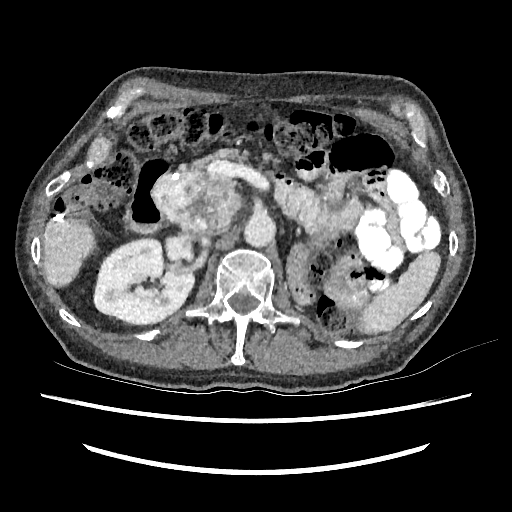 Image size 512x512. CT slice.
Liver at (x1=43, y1=220, x2=94, y2=286).
Kidney at (x1=94, y1=239, x2=194, y2=323).